CT scan slice. 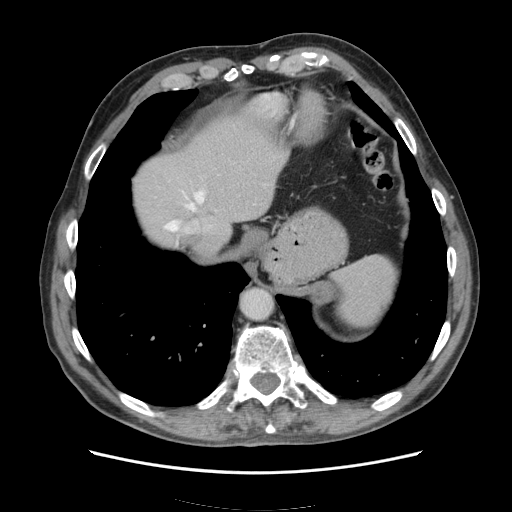 * spleen: (left=332, top=255, right=398, bottom=331)